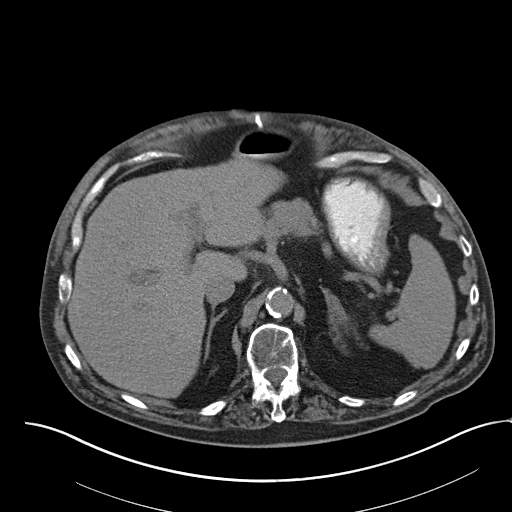 Abdomen | CT
The spleen appears at bbox(371, 239, 455, 368).